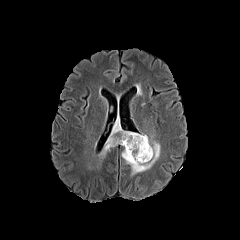
FLAIR MR.
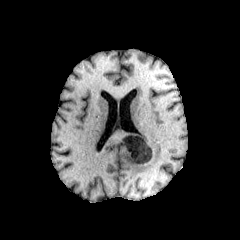
T1-weighted magnetic resonance of the same slice.
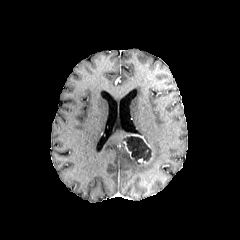
Post-contrast T1-weighted MRI.
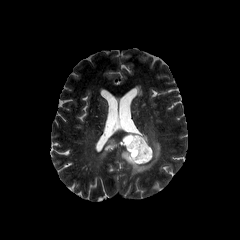
T2-weighted magnetic resonance.
Image size 240x240; Brain
2 edema regions appear at left=99, top=137, right=121, bottom=157; left=121, top=128, right=160, bottom=175. The non-enhancing tumor core appears at left=120, top=136, right=152, bottom=163.